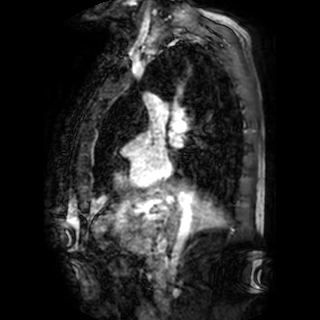 Cardiac; MRI slice
Annotated regions:
- left atrium: (171,136,182,147)